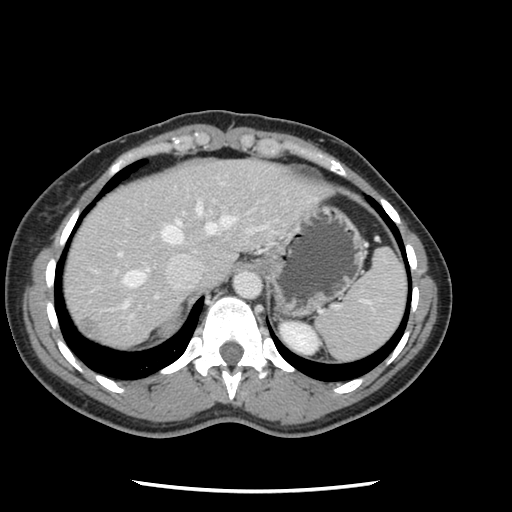 CT | 512x512 px
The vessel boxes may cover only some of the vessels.
<segmentation>
  <liver_tumor>box=[76, 319, 99, 340]</liver_tumor>
  <hepatic_vessel>box=[161, 220, 182, 243]; box=[118, 252, 121, 254]; box=[196, 204, 200, 213]; box=[205, 215, 234, 233]; box=[123, 302, 126, 308]; box=[122, 269, 147, 286]; box=[247, 227, 262, 231]</hepatic_vessel>
</segmentation>